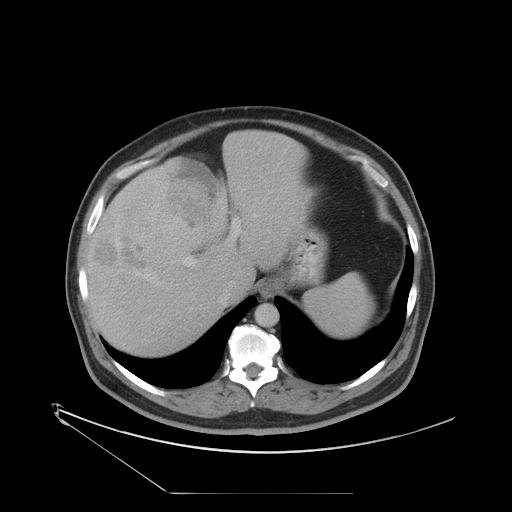

CT scan slice, 512x512 px
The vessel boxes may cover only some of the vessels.
Hepatic vessel — x1=255, y1=214, x2=258, y2=216; x1=163, y1=320, x2=164, y2=323; x1=198, y1=241, x2=200, y2=242; x1=219, y1=249, x2=222, y2=249; x1=280, y1=189, x2=281, y2=190; x1=156, y1=281, x2=163, y2=284; x1=118, y1=311, x2=122, y2=313; x1=226, y1=248, x2=228, y2=249; x1=161, y1=220, x2=179, y2=228; x1=229, y1=281, x2=233, y2=283; x1=182, y1=256, x2=196, y2=265; x1=227, y1=217, x2=240, y2=245; x1=284, y1=186, x2=287, y2=191; x1=133, y1=271, x2=156, y2=281.
Liver tumor — x1=91, y1=231, x2=149, y2=272; x1=162, y1=158, x2=219, y2=231.